MR image, Slice 7 of 38, Image width 36 mm 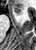 Anterior hippocampus = <box>11,6,23,15</box>.